Liver | Image width 348 mm | CT image | Slice index 362

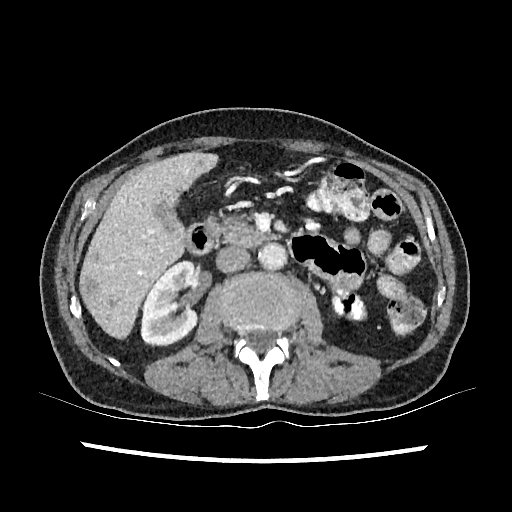

The liver is located at 81:152:217:336. 3 focal liver lesion regions appear at 90:252:99:261, 153:200:176:230, 85:280:98:294. The kidney is at 141:262:196:344.